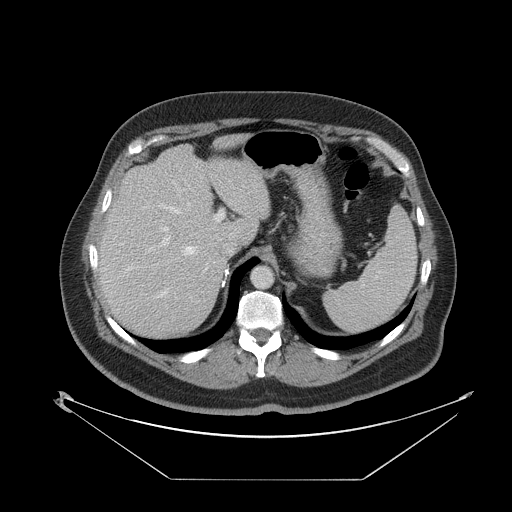 512x512 px, Liver, CT image

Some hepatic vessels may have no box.
{
  "hepatic_vessel": [
    "left=158, top=237, right=169, bottom=246",
    "left=127, top=265, right=133, bottom=270",
    "left=182, top=245, right=197, bottom=255",
    "left=160, top=288, right=168, bottom=296",
    "left=214, top=211, right=224, bottom=221",
    "left=161, top=203, right=180, bottom=213",
    "left=160, top=227, right=166, bottom=231",
    "left=187, top=202, right=190, bottom=205",
    "left=150, top=248, right=152, bottom=250"
  ]
}